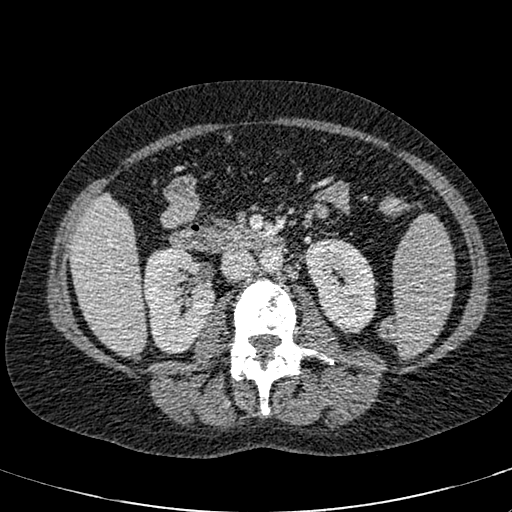 CT image
liver:
  - 70, 195, 145, 355
kidney:
  - 144, 245, 214, 352
  - 306, 239, 375, 332